Slice 101/155.
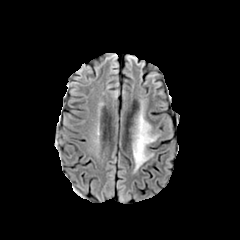
FLAIR magnetic resonance.
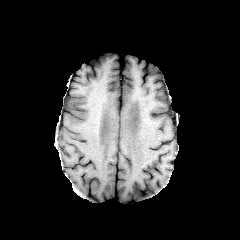
Same slice, T1-weighted MRI.
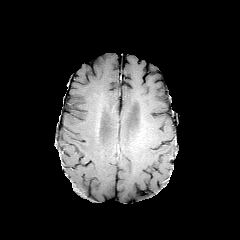
Post-contrast T1-weighted MRI.
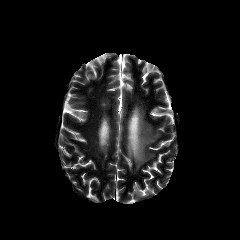
T2-weighted MRI of the same slice.
The edema is located at [133,109,158,169].